Brain
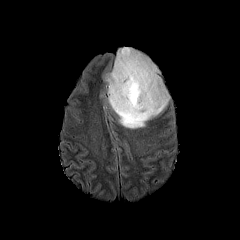
FLAIR MR.
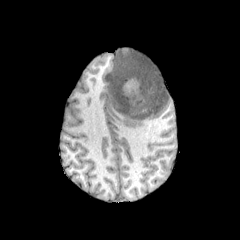
Same slice, T1-weighted MR image.
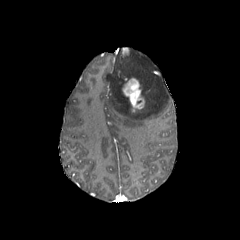
Post-contrast T1-weighted MR image.
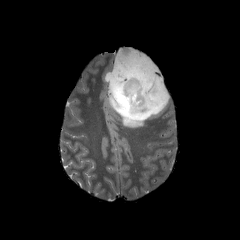
T2-weighted MR.
Findings:
* enhancing tumor: <bbox>122, 76, 146, 111</bbox>, <bbox>121, 46, 130, 55</bbox>
* edema: <bbox>109, 49, 169, 129</bbox>